Slice index 103
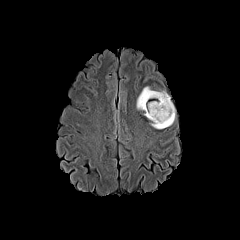
FLAIR MR.
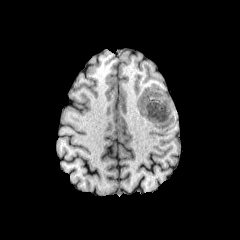
T1-weighted MRI.
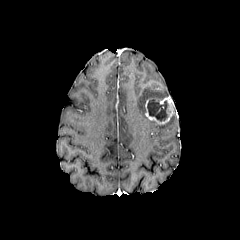
Post-contrast T1-weighted MR image of the same slice.
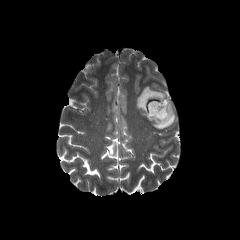
T2-weighted magnetic resonance of the same slice.
<segmentation>
  <enhancing_tumor>145, 96, 174, 125</enhancing_tumor>
  <edema>152, 114, 174, 128; 136, 86, 168, 109</edema>
  <non-enhancing_tumor_core>147, 100, 168, 121</non-enhancing_tumor_core>
</segmentation>